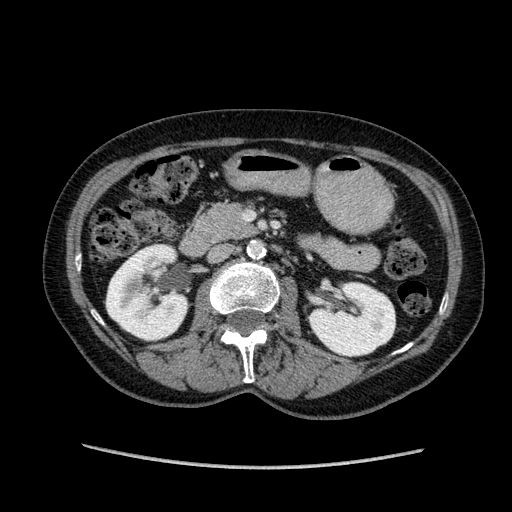
Computed tomography. Abdomen.
Annotated regions:
• kidney: [106,245,186,339], [310,281,394,355]